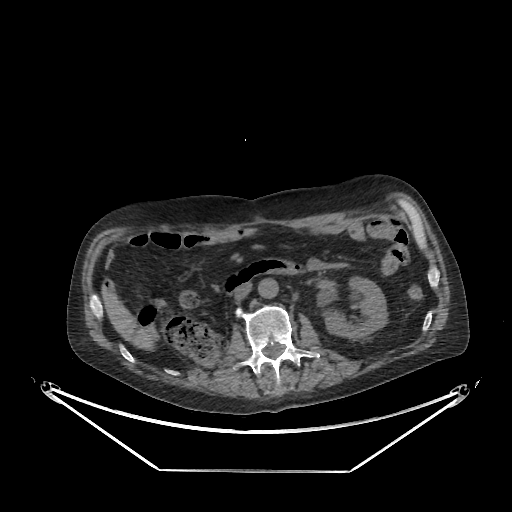 512x512 px | Computed tomography

liver:
  - (102, 285, 155, 348)
kidney:
  - (317, 277, 387, 340)